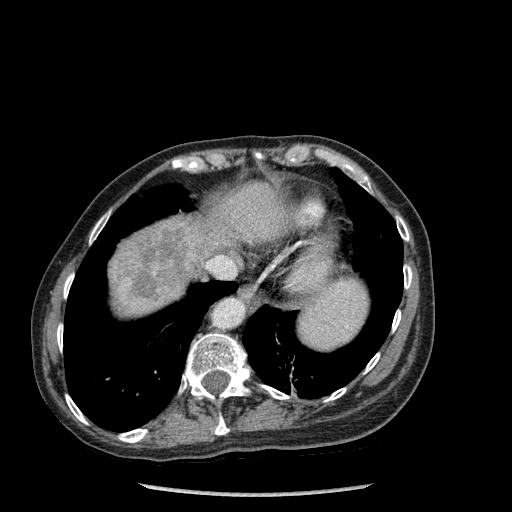
512x512. CT scan slice. Liver. 2 liver lesion regions are bounded by 141 228 186 286, 131 269 159 299. The liver appears at 108 181 288 315. 15 bone regions are bounded by 363 353 379 373, 179 332 249 405, 65 394 87 424, 63 273 74 298, 403 265 412 288, 392 310 401 332, 358 175 371 191, 260 384 289 399, 332 159 358 174, 396 216 409 240, 324 388 346 401, 118 429 147 442, 56 324 62 351, 89 211 110 244, 214 413 229 435. 2 lung regions are located at 243 168 403 398, 64 184 237 431.